Image size 240x240. Slice 59/155. Brain.
FLAIR MR image.
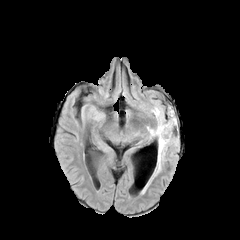
T1-weighted MRI.
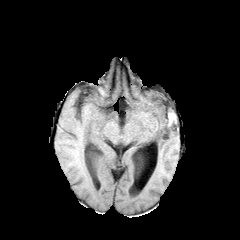
Post-contrast T1-weighted MR.
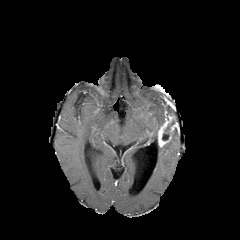
T2-weighted MR image.
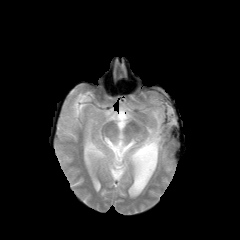
enhancing_tumor:
  - rect(158, 126, 164, 145)
edema:
  - rect(156, 138, 173, 168)
  - rect(147, 102, 163, 139)
non-enhancing_tumor_core:
  - rect(159, 107, 177, 147)